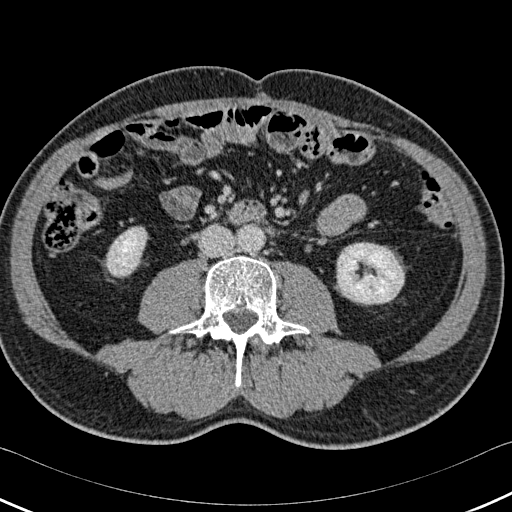
CT scan slice

Bone = (170, 256, 308, 387).
Kidney = (107, 227, 146, 275), (337, 243, 403, 303).